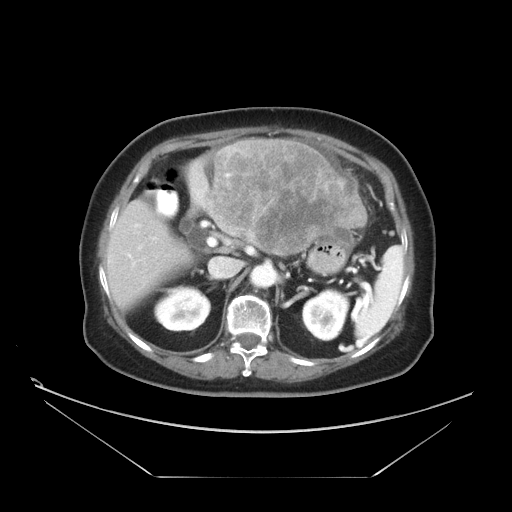 Liver, Computed tomography

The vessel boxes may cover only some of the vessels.
The liver tumor lies within 205, 139, 367, 255.